CT slice
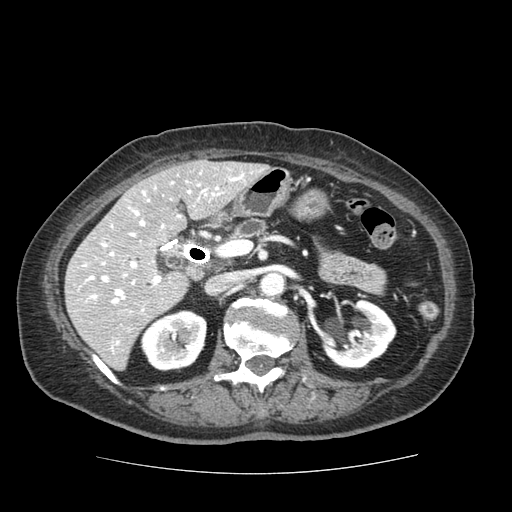
Pancreas — (235,220,265,238).